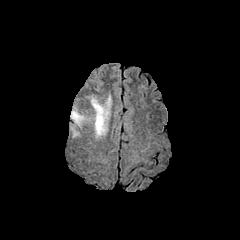
FLAIR MR.
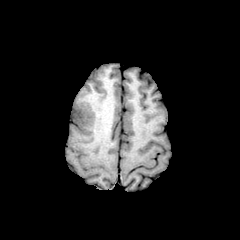
T1-weighted MRI.
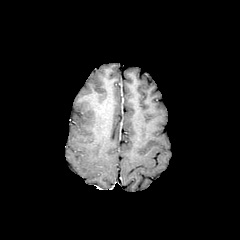
Post-contrast T1-weighted MR image.
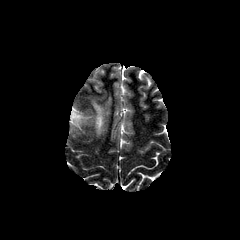
T2-weighted MR image.
Head
Non-enhancing tumor core: bounding box {"x1": 91, "y1": 99, "x2": 103, "y2": 134}.
Edema: bounding box {"x1": 70, "y1": 106, "x2": 95, "y2": 123}, {"x1": 97, "y1": 107, "x2": 108, "y2": 125}.